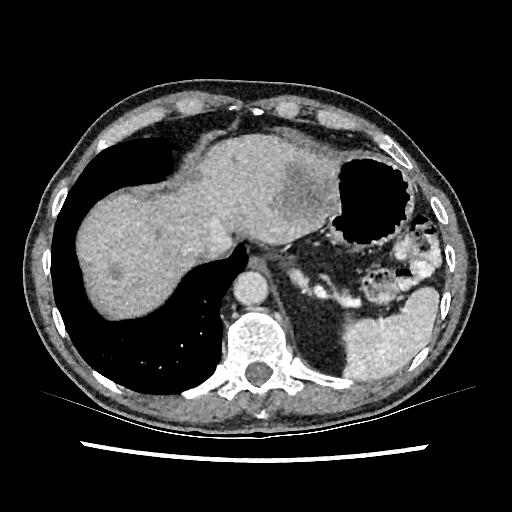 Liver, 512x512, CT scan slice
The liver is bounded by x1=82, y1=135, x2=337, y2=315. 3 focal liver lesion regions are located at x1=270, y1=161, x2=335, y2=226; x1=190, y1=172, x2=201, y2=184; x1=108, y1=263, x2=123, y2=279.